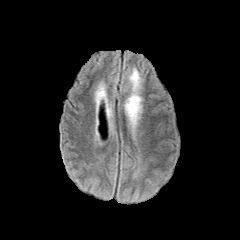
FLAIR magnetic resonance.
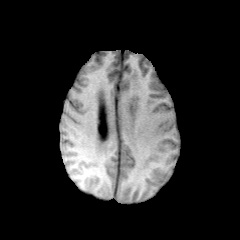
T1-weighted MR of the same slice.
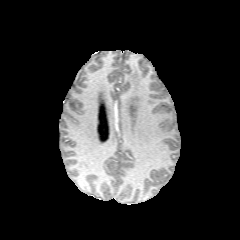
Same slice, post-contrast T1-weighted magnetic resonance.
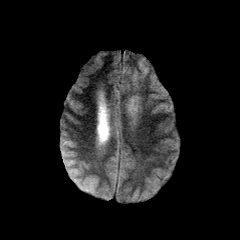
T2-weighted MR.
240x240
edema:
  - (x1=123, y1=68, x2=142, y2=128)